Abdomen | CT 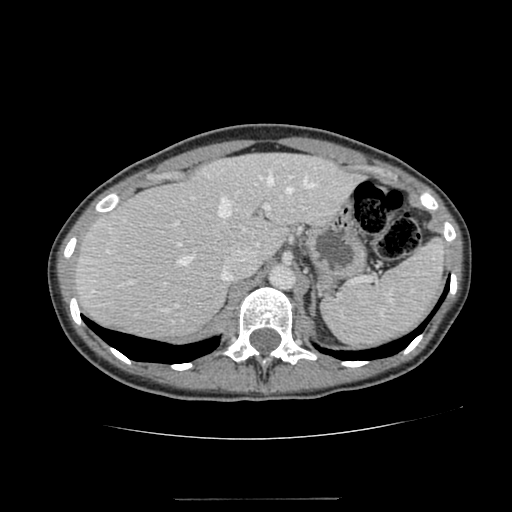 Liver: [74, 153, 367, 340].